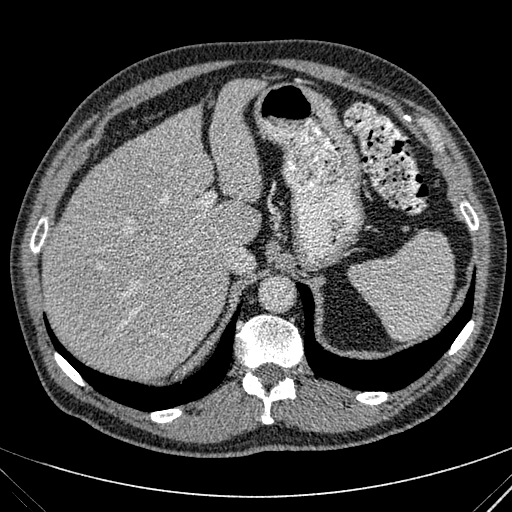
Image size 512x512. CT scan slice. The liver is located at x1=44 y1=79 x2=266 y2=376.